FLAIR magnetic resonance.
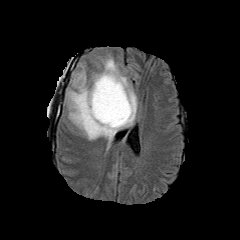
T1-weighted magnetic resonance.
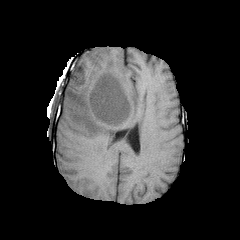
Post-contrast T1-weighted MR.
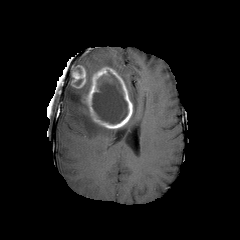
T2-weighted MRI.
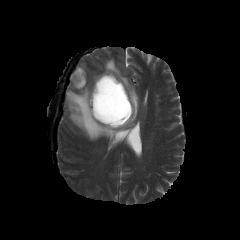
240x240 px
non-enhancing_tumor_core:
  - (92, 79, 128, 124)
enhancing_tumor:
  - (82, 67, 132, 128)
  - (71, 64, 86, 87)
edema:
  - (64, 55, 138, 150)